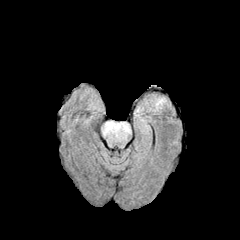
FLAIR MR image.
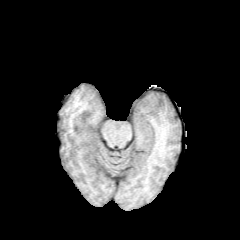
Same slice, T1-weighted MR.
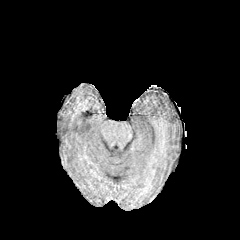
Same slice, post-contrast T1-weighted magnetic resonance.
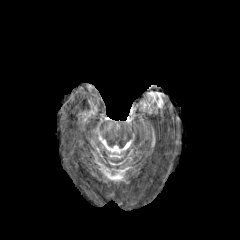
T2-weighted magnetic resonance of the same slice.
Head
Edema = 150 94 166 111, 137 102 152 112.